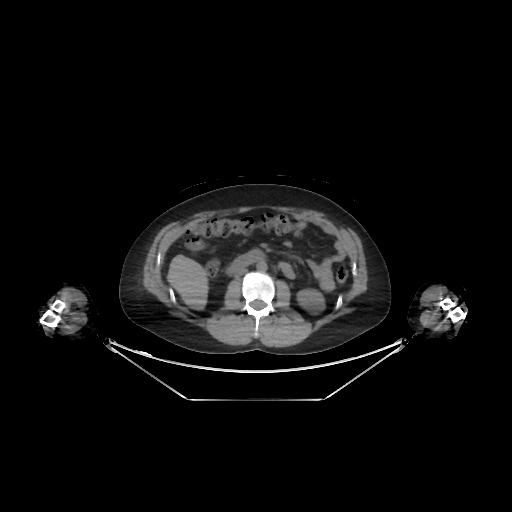

CT image; Liver
Segmented structures:
* kidney: l=296, t=288, r=325, b=314
* liver: l=167, t=255, r=209, b=309